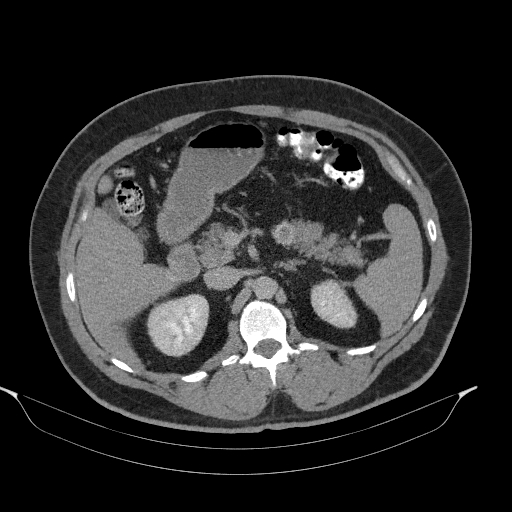
CT scan slice
pancreas:
  - {"x1": 273, "y1": 219, "x2": 363, "y2": 265}
  - {"x1": 200, "y1": 222, "x2": 231, "y2": 266}
pancreatic_tumor:
  - {"x1": 274, "y1": 223, "x2": 294, "y2": 244}